Slice 86 of 130, Cardiac, Magnetic resonance

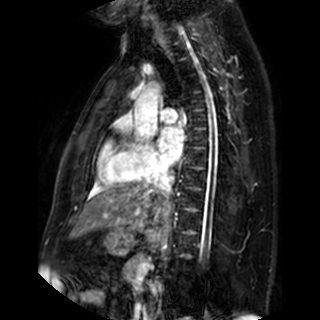
Annotated regions:
- left atrium: x1=157 y1=127 x2=183 y2=164